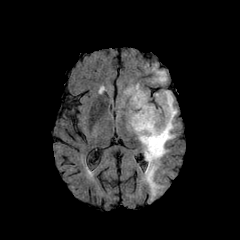
FLAIR MR image.
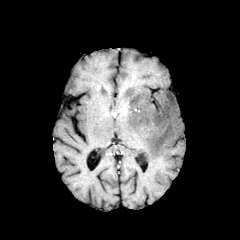
T1-weighted magnetic resonance.
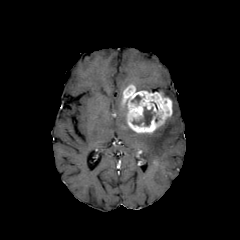
Post-contrast T1-weighted MR.
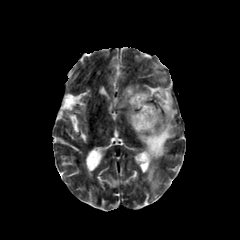
T2-weighted magnetic resonance.
Brain
Edema: bounding box box(163, 90, 173, 101); box(137, 104, 177, 187); box(156, 70, 167, 83).
Enhancing tumor: bounding box box(123, 85, 173, 134).
Non-enhancing tumor core: bounding box box(144, 108, 152, 125).